Slice 94 of 155.
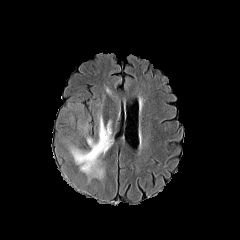
FLAIR magnetic resonance.
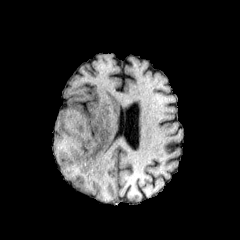
T1-weighted magnetic resonance.
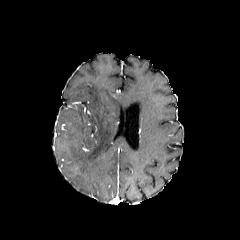
Same slice, post-contrast T1-weighted MR image.
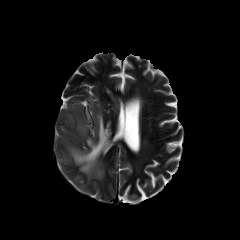
T2-weighted MR of the same slice.
Edema = region(70, 100, 113, 180); region(68, 104, 91, 135).